CT slice | 512x512 px 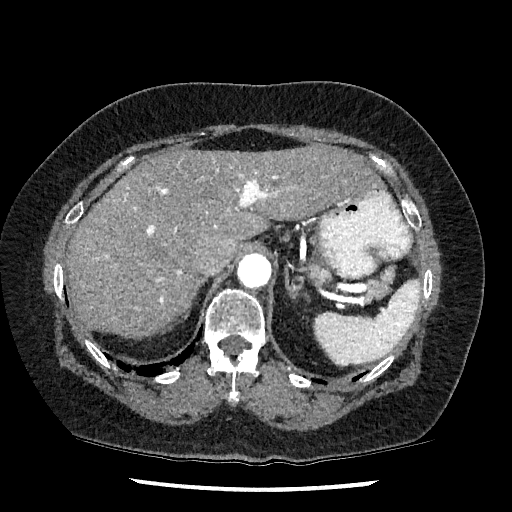 liver: x1=66, y1=146, x2=384, y2=337